Slice 91 of 155. Head.
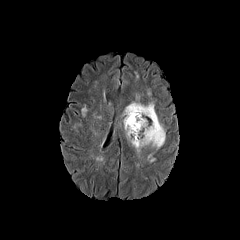
FLAIR MRI.
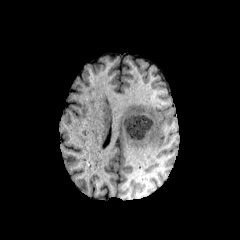
T1-weighted MR.
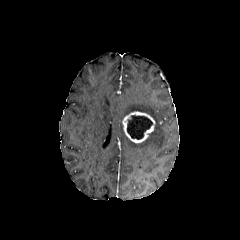
Post-contrast T1-weighted magnetic resonance.
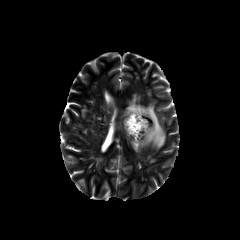
T2-weighted MR image of the same slice.
The edema is at left=122, top=103, right=165, bottom=153. The non-enhancing tumor core is at left=127, top=115, right=152, bottom=139. The enhancing tumor appears at left=122, top=111, right=155, bottom=143.